Field of view 369x369 mm; CT slice 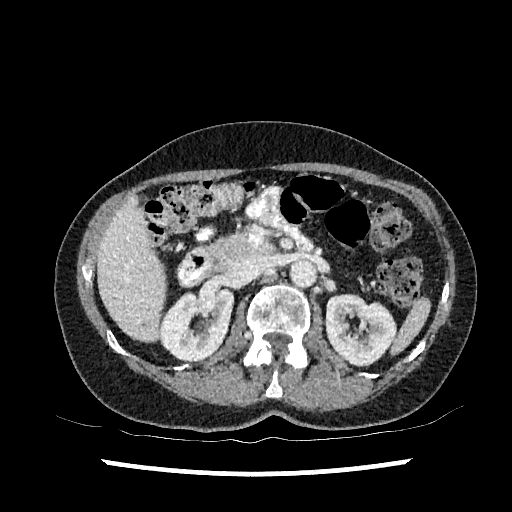 The liver is bounded by [98,197,165,340]. 2 kidney regions are bounded by [326,295,395,364], [161,281,233,360].